FLAIR magnetic resonance.
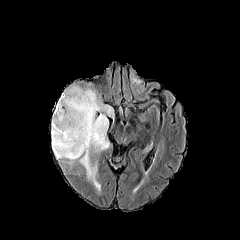
T1-weighted MRI.
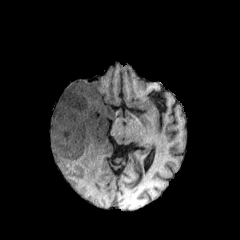
Post-contrast T1-weighted MRI.
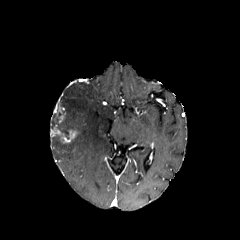
T2-weighted MR image.
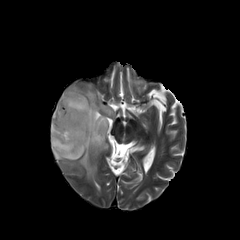
Head
Segmented structures:
* enhancing tumor: <bbox>50, 126, 80, 143</bbox>
* non-enhancing tumor core: <bbox>54, 102, 61, 121</bbox>
* edema: <bbox>51, 82, 114, 191</bbox>